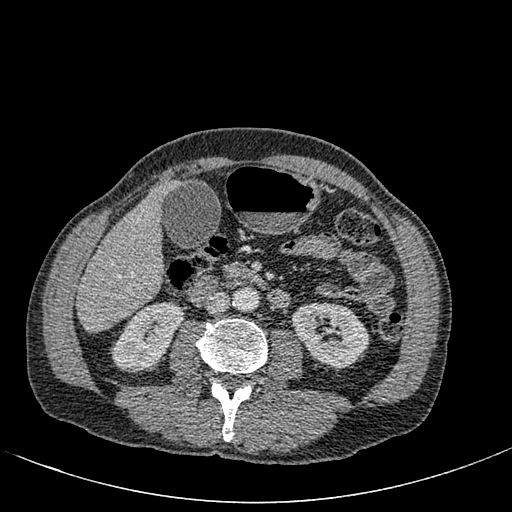 CT image
2 kidney regions appear at l=292, t=302, r=368, b=367; l=112, t=302, r=183, b=370. The liver lies within l=77, t=185, r=172, b=330.